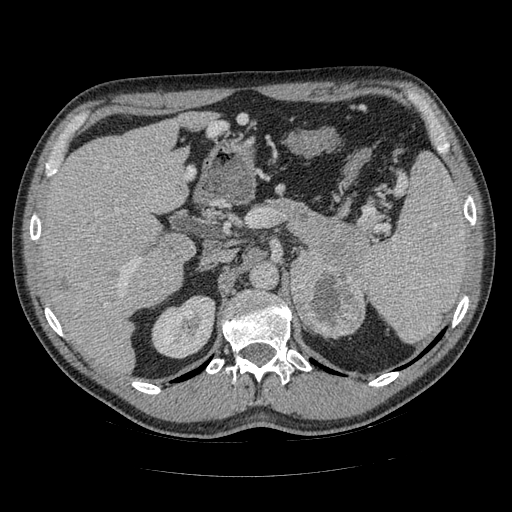

Computed tomography | 512x512 px
Pancreatic tumor = (x1=291, y1=251, x2=364, y2=337).
Pancreas = (x1=273, y1=200, x2=369, y2=293).